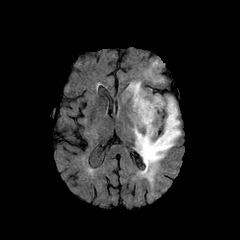
FLAIR MR.
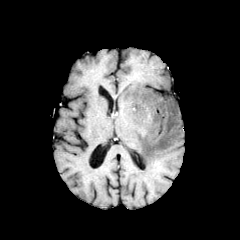
Same slice, T1-weighted MRI.
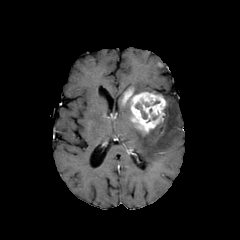
Post-contrast T1-weighted MR image.
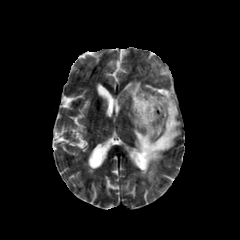
T2-weighted MR image.
Head
<segmentation>
  <enhancing_tumor>box(123, 87, 167, 133)</enhancing_tumor>
  <edema>box(126, 82, 143, 93); box(133, 96, 181, 182)</edema>
</segmentation>